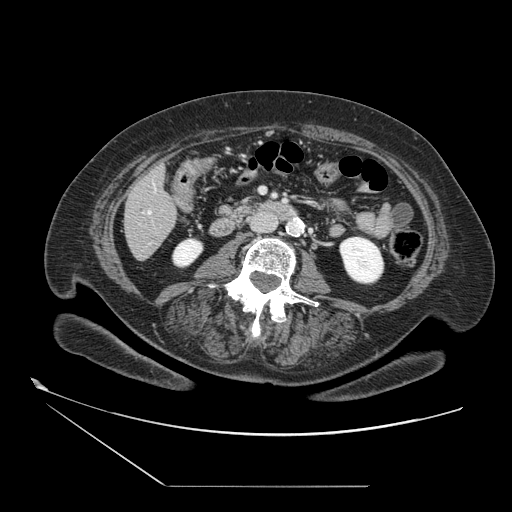
Computed tomography
The pancreas is bounded by <bbox>220, 202, 251, 224</bbox>.